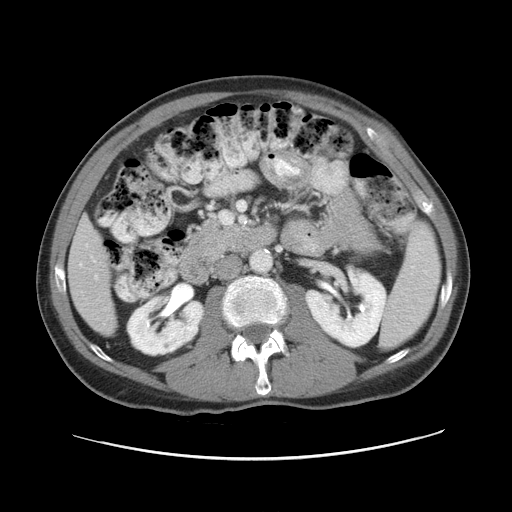
CT scan slice
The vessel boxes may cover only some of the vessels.
<segmentation>
  <hepatic_vessel>79, 263, 81, 265; 86, 244, 87, 246; 94, 275, 96, 278</hepatic_vessel>
</segmentation>